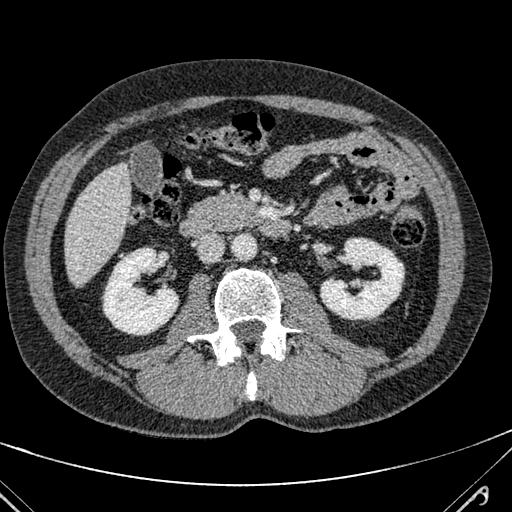
Computed tomography. Liver.

The liver is located at <bbox>65, 163, 130, 285</bbox>.